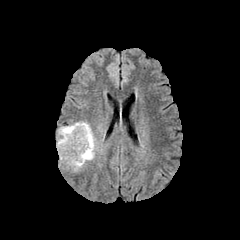
FLAIR MR.
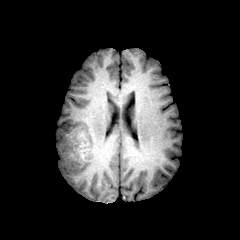
T1-weighted MR image.
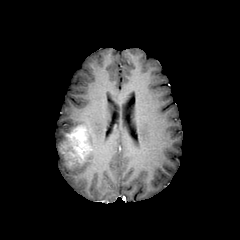
Same slice, post-contrast T1-weighted MR.
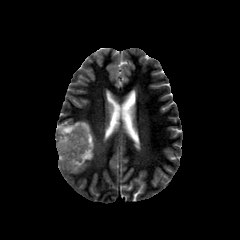
T2-weighted MR image.
Brain
Findings:
• enhancing tumor: <box>61,126,88,165</box>
• non-enhancing tumor core: <box>58,134,82,168</box>, <box>79,123,91,160</box>
• edema: <box>57,121,98,171</box>, <box>57,140,65,165</box>